Abdomen, CT scan slice
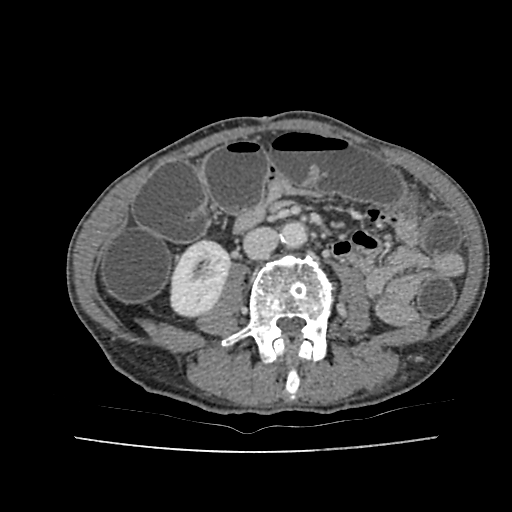

Kidney: bounding box x1=171, y1=241, x2=229, y2=315.